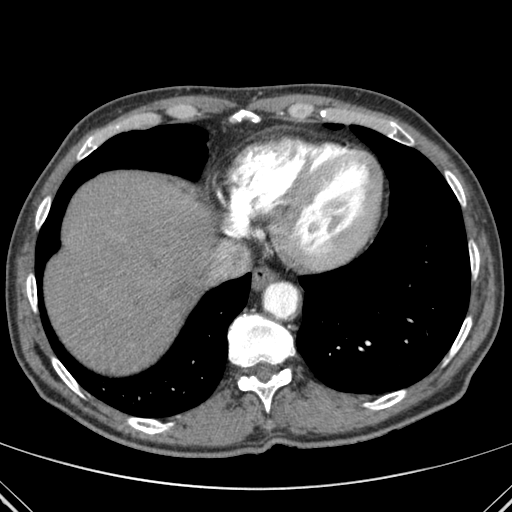
Abdomen; CT slice
The liver is bounded by box=[45, 171, 214, 374]. 13 bone regions are bounded by box=[445, 171, 465, 205]; box=[228, 314, 294, 367]; box=[364, 390, 405, 409]; box=[384, 121, 413, 145]; box=[232, 110, 259, 122]; box=[127, 418, 172, 434]; box=[238, 369, 291, 411]; box=[77, 136, 98, 159]; box=[470, 243, 479, 275]; box=[26, 274, 36, 311]; box=[450, 317, 471, 355]; box=[52, 358, 82, 396]; box=[35, 197, 50, 228]. 3 lung regions are bounded by box=[36, 124, 250, 417]; box=[296, 125, 470, 393]; box=[326, 124, 342, 129].